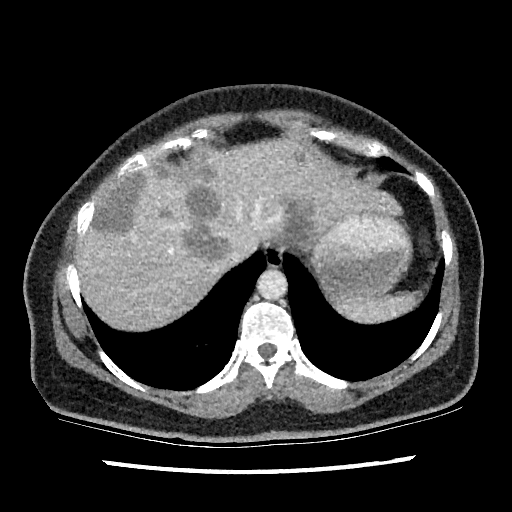

Computed tomography | 512x512
Liver at {"x1": 95, "y1": 182, "x2": 119, "y2": 215}, {"x1": 75, "y1": 139, "x2": 401, "y2": 329}.
Focal liver lesion at {"x1": 187, "y1": 187, "x2": 219, "y2": 218}, {"x1": 294, "y1": 151, "x2": 304, "y2": 163}, {"x1": 278, "y1": 199, "x2": 315, "y2": 247}, {"x1": 94, "y1": 172, "x2": 145, "y2": 232}, {"x1": 159, "y1": 163, "x2": 175, "y2": 177}, {"x1": 184, "y1": 224, "x2": 227, "y2": 257}.